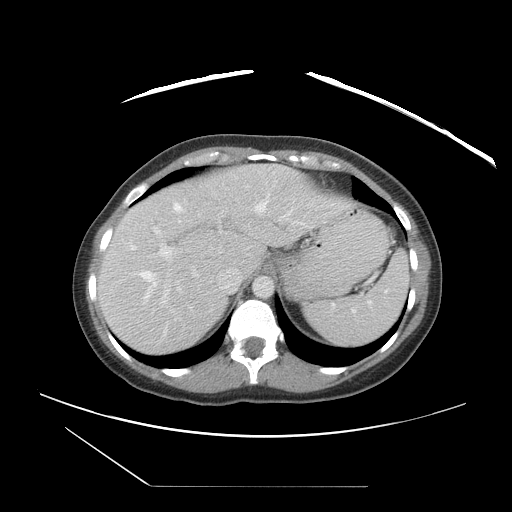

Computed tomography | 512x512 px

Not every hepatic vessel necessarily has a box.
Hepatic vessel at (left=256, top=201, right=268, bottom=213), (left=166, top=274, right=169, bottom=281), (left=134, top=271, right=156, bottom=303), (left=129, top=243, right=135, bottom=249), (left=159, top=245, right=171, bottom=256), (left=164, top=326, right=167, bottom=335), (left=179, top=221, right=180, bottom=222), (left=217, top=218, right=219, bottom=221), (left=176, top=281, right=178, bottom=282), (left=218, top=269, right=240, bottom=292), (left=286, top=210, right=291, bottom=216), (left=173, top=203, right=182, bottom=212), (left=218, top=250, right=221, bottom=253), (left=279, top=218, right=283, bottom=222), (left=154, top=228, right=160, bottom=233).